Image size 512x512, CT scan slice, Abdomen 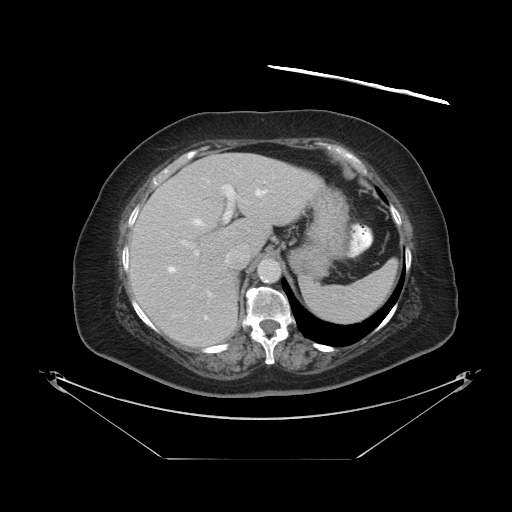

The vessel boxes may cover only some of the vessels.
{
  "hepatic_vessel": [
    "(182, 240, 199, 255)",
    "(222, 185, 234, 202)",
    "(193, 218, 203, 225)",
    "(223, 206, 231, 222)",
    "(207, 291, 212, 296)",
    "(230, 225, 249, 236)",
    "(204, 315, 206, 318)",
    "(255, 188, 266, 196)",
    "(230, 244, 249, 255)",
    "(167, 265, 176, 273)"
  ]
}